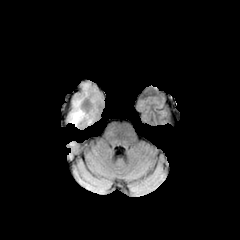
FLAIR magnetic resonance.
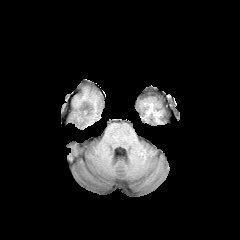
T1-weighted magnetic resonance.
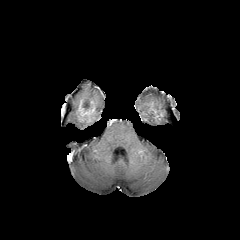
Same slice, post-contrast T1-weighted magnetic resonance.
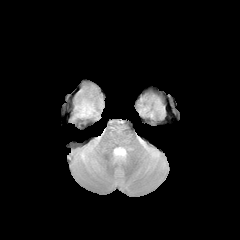
T2-weighted MR of the same slice.
Edema: bounding box box=[71, 100, 92, 122].